Image size 512x512. Liver. Computed tomography. Slice 62/141. 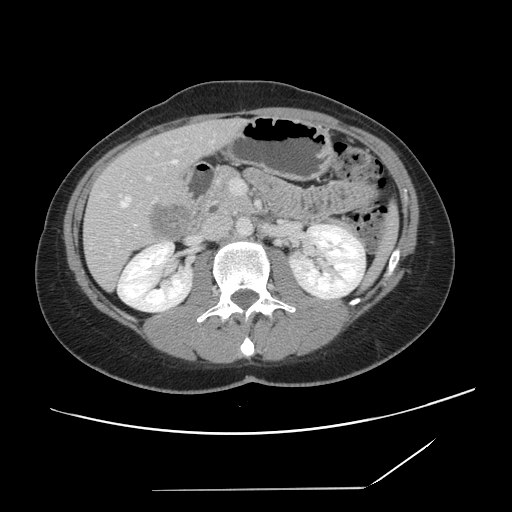 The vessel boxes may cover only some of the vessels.
The liver tumor is located at left=150, top=203, right=187, bottom=238. 8 hepatic vessel regions appear at left=115, top=240, right=118, bottom=240; left=155, top=198, right=156, bottom=199; left=155, top=152, right=157, bottom=154; left=210, top=141, right=213, bottom=142; left=174, top=150, right=176, bottom=151; left=172, top=160, right=176, bottom=163; left=121, top=197, right=129, bottom=207; left=147, top=177, right=150, bottom=180.